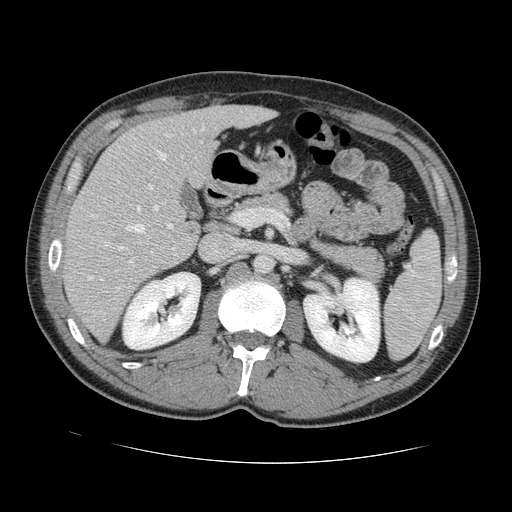
Abdomen, CT scan slice
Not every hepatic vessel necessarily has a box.
<segmentation partial="true">
  <hepatic_vessel shown="15" total="21">bbox=[103, 241, 110, 246]; bbox=[164, 134, 172, 136]; bbox=[193, 129, 195, 132]; bbox=[201, 124, 204, 130]; bbox=[137, 207, 139, 211]; bbox=[118, 246, 125, 249]; bbox=[148, 185, 152, 189]; bbox=[128, 258, 133, 262]; bbox=[87, 276, 91, 279]; bbox=[153, 206, 157, 210]; bbox=[115, 287, 117, 291]; bbox=[157, 151, 164, 159]; bbox=[126, 224, 143, 232]; bbox=[167, 223, 171, 228]; bbox=[91, 214, 95, 217]</hepatic_vessel>
</segmentation>